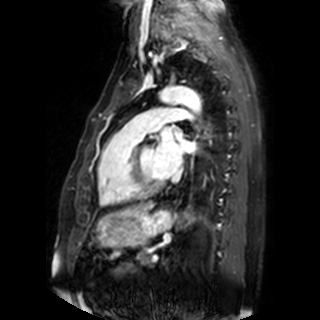

MR image

Segmented structures:
- left atrium: (174,128,182,137), (155,136,194,176)